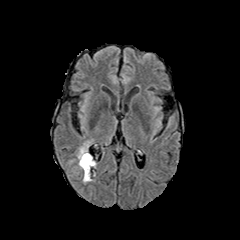
FLAIR MR.
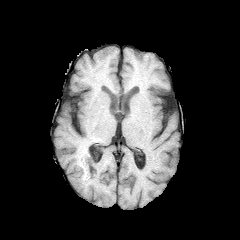
T1-weighted MRI of the same slice.
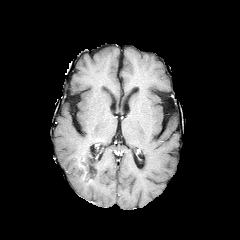
Post-contrast T1-weighted magnetic resonance.
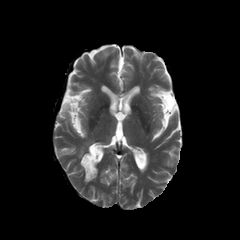
Same slice, T2-weighted MR image.
Brain
{"edema": ["[76, 141, 96, 181]"], "non-enhancing_tumor_core": ["[80, 154, 94, 173]"]}